Slice index 25. Computed tomography. 512x512 px. Liver.
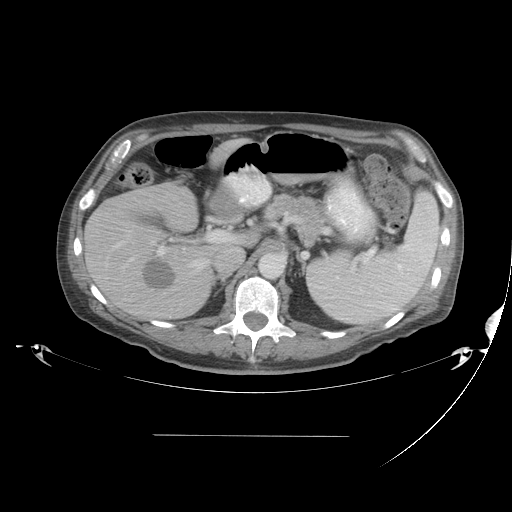
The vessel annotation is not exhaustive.
<segmentation>
  <hepatic_vessel>left=182, top=248, right=184, bottom=251; left=110, top=236, right=130, bottom=250; left=122, top=265, right=126, bottom=268; left=157, top=246, right=166, bottom=255; left=107, top=256, right=108, bottom=258; left=189, top=260, right=207, bottom=270; left=128, top=257, right=134, bottom=261; left=104, top=262, right=108, bottom=268; left=207, top=231, right=230, bottom=242</hepatic_vessel>
  <liver_tumor>left=138, top=258, right=176, bottom=289</liver_tumor>
</segmentation>